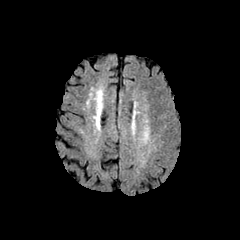
FLAIR magnetic resonance.
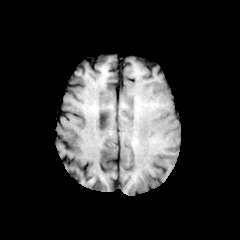
Same slice, T1-weighted MR image.
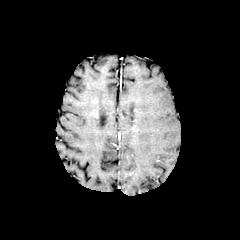
Post-contrast T1-weighted MR of the same slice.
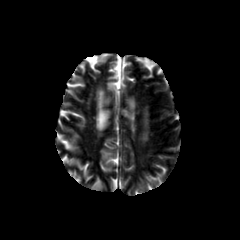
T2-weighted MR of the same slice.
Edema = x1=142 y1=119 x2=148 y2=141.